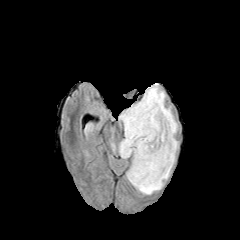
FLAIR MRI.
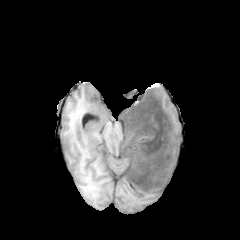
Same slice, T1-weighted MR.
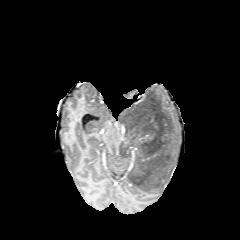
Same slice, post-contrast T1-weighted magnetic resonance.
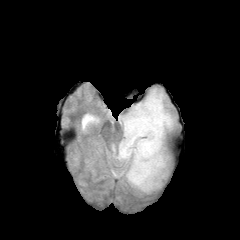
Same slice, T2-weighted magnetic resonance.
Image size 240x240, Head
Edema: region(112, 130, 124, 154); region(118, 108, 129, 124); region(122, 156, 131, 179); region(131, 85, 178, 195).
Non-enhancing tumor core: region(120, 94, 171, 193).
Enhancing tumor: region(130, 148, 136, 167).